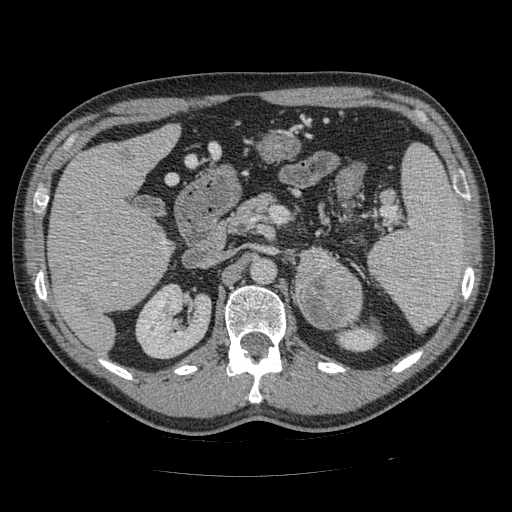

CT

<segmentation>
  <pancreatic_tumor><bbox>297, 249, 361, 328</bbox></pancreatic_tumor>
  <pancreas><bbox>235, 195, 272, 226</bbox></pancreas>
</segmentation>